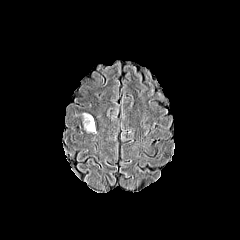
FLAIR MRI.
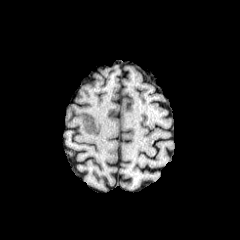
T1-weighted MRI.
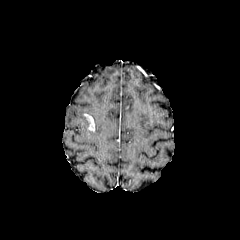
Post-contrast T1-weighted MR of the same slice.
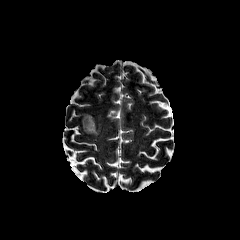
T2-weighted magnetic resonance.
Head.
Edema at (left=82, top=119, right=98, bottom=134).
Non-enhancing tumor core at (left=82, top=113, right=92, bottom=131).
Enhancing tumor at (left=88, top=116, right=94, bottom=131).